Image size 240x240, Slice index 60, Head
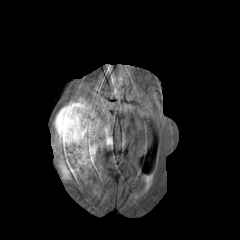
FLAIR magnetic resonance.
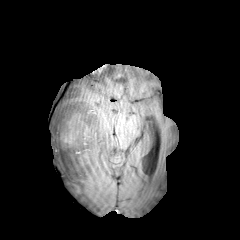
T1-weighted MR of the same slice.
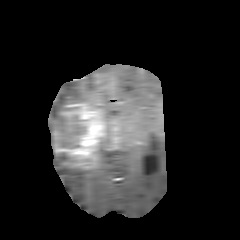
Post-contrast T1-weighted MR image.
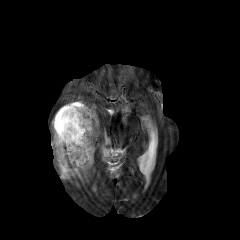
T2-weighted MR of the same slice.
Annotated regions:
- edema: 105,116,112,148; 51,95,97,132; 54,154,88,184
- non-enhancing tumor core: 56,153,73,167; 52,107,69,132
- enhancing tumor: 53,102,107,168